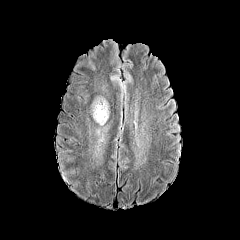
FLAIR magnetic resonance.
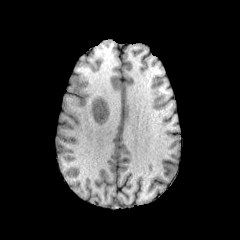
T1-weighted MRI.
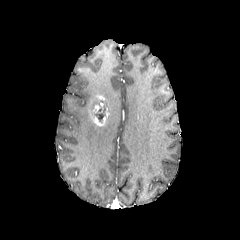
Post-contrast T1-weighted MR of the same slice.
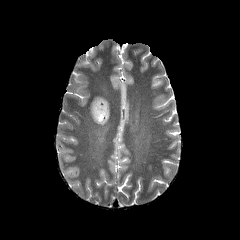
T2-weighted magnetic resonance of the same slice.
* non-enhancing tumor core: {"x1": 91, "y1": 99, "x2": 109, "y2": 123}
* enhancing tumor: {"x1": 89, "y1": 104, "x2": 106, "y2": 126}